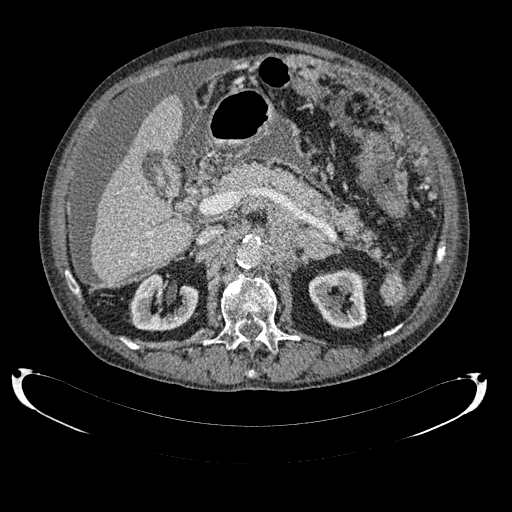
CT scan slice
The liver is located at bbox=[90, 95, 192, 283]. 2 kidney regions appear at bbox=[131, 274, 197, 330]; bbox=[309, 270, 366, 327].